Field of view 240 mm wide, 1.00 mm slice spacing; 240x240
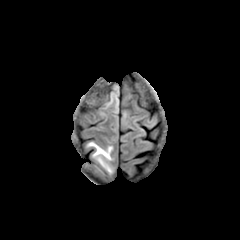
FLAIR MR.
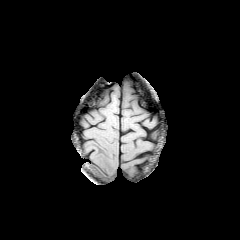
T1-weighted magnetic resonance.
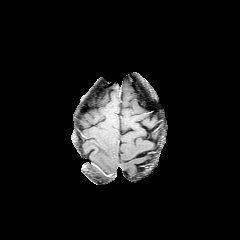
Post-contrast T1-weighted MRI.
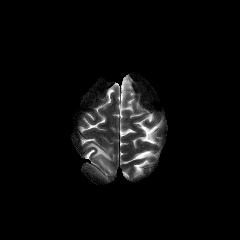
T2-weighted MR of the same slice.
Findings:
• edema: 87:141:112:173